Slice 104/836 | 512x512 | Computed tomography 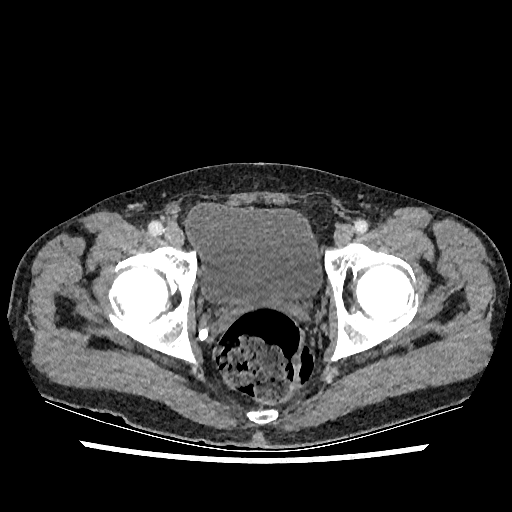

Annotated regions:
* urinary bladder: [186, 202, 322, 327]